CT image, Abdomen
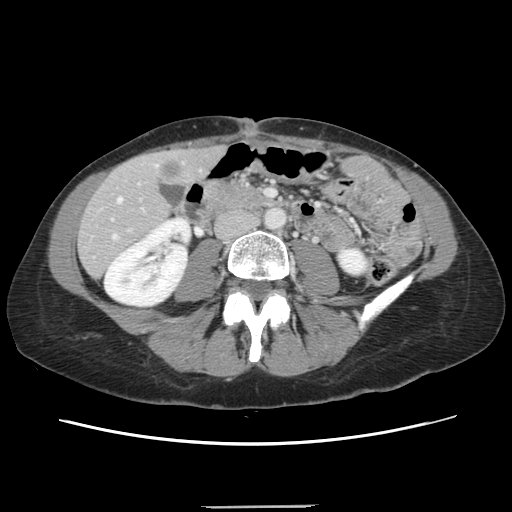
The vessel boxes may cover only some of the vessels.
- hepatic vessel: bbox=[155, 165, 157, 166]; bbox=[112, 235, 116, 238]; bbox=[117, 197, 121, 202]
- liver tumor: bbox=[162, 163, 181, 177]